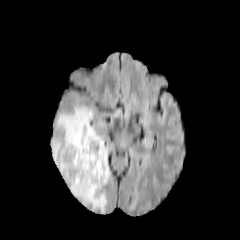
FLAIR magnetic resonance.
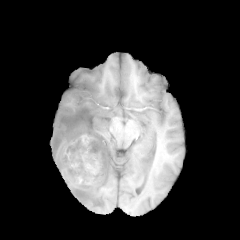
Same slice, T1-weighted magnetic resonance.
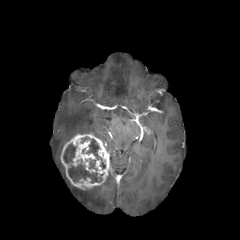
Post-contrast T1-weighted magnetic resonance.
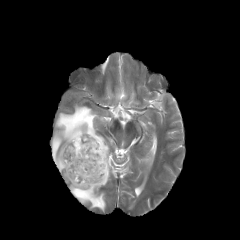
T2-weighted MR image of the same slice.
Enhancing tumor: left=60, top=133, right=110, bottom=190.
Edema: left=51, top=105, right=109, bottom=212.
Non-enhancing tumor core: left=87, top=139, right=98, bottom=159; left=63, top=142, right=103, bottom=183.